Slice index 75 | CT slice | Field of view 360 mm wide, 2.50 mm slice spacing
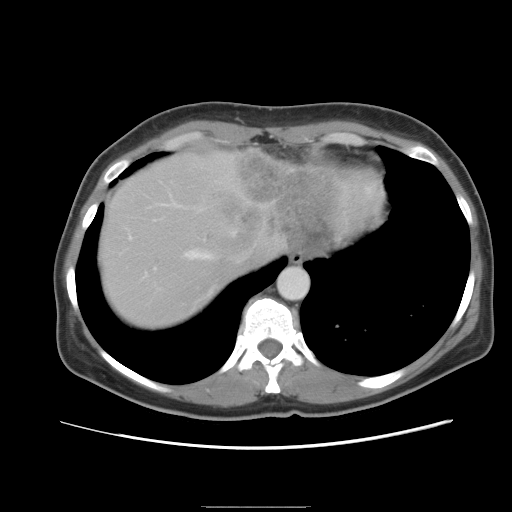
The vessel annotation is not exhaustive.
Hepatic vessel — rect(129, 236, 130, 238); rect(143, 272, 146, 276); rect(234, 250, 250, 262); rect(185, 249, 218, 261); rect(163, 202, 172, 204).
Liver tumor — rect(215, 151, 352, 251).